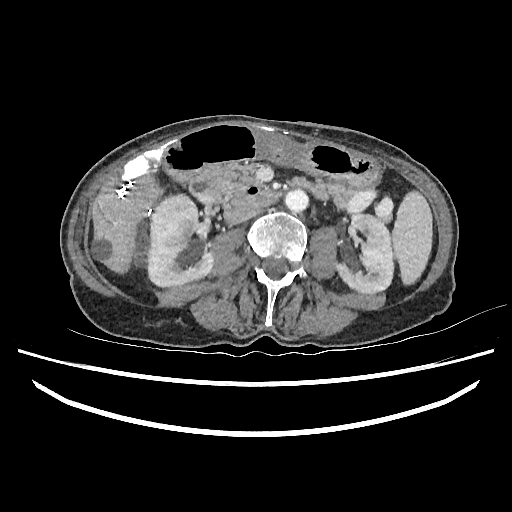 Abdomen. CT. {
  "focal_liver_lesion": [
    "region(92, 242, 108, 259)",
    "region(133, 227, 145, 264)"
  ],
  "liver": [
    "region(93, 180, 159, 272)",
    "region(144, 244, 147, 264)"
  ],
  "kidney": [
    "region(148, 195, 213, 286)",
    "region(337, 214, 393, 293)"
  ]
}